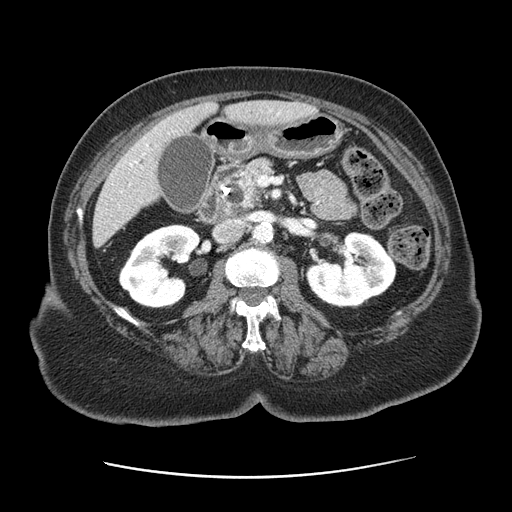
Image size 512x512, CT
The pancreas lies within [x1=216, y1=157, x2=274, y2=213].